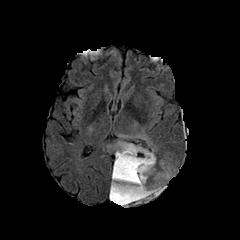
FLAIR MRI.
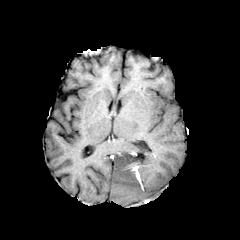
Same slice, T1-weighted magnetic resonance.
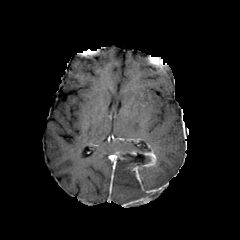
Post-contrast T1-weighted magnetic resonance.
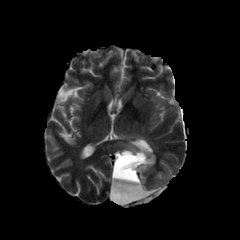
T2-weighted MRI.
240x240 px
Findings:
- edema: left=113, top=178, right=123, bottom=189; left=122, top=187, right=143, bottom=195; left=140, top=166, right=163, bottom=188; left=116, top=143, right=146, bottom=151
- enhancing tumor: left=123, top=196, right=149, bottom=206; left=144, top=152, right=155, bottom=166; left=132, top=166, right=140, bottom=181
- non-enhancing tumor core: left=109, top=148, right=157, bottom=205